T2-weighted MR image.
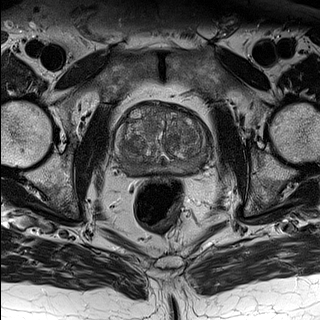
ADC MR.
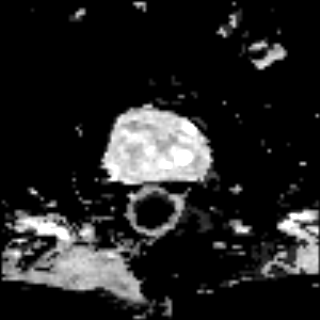
Pelvis.
• prostate transition zone: box=[121, 108, 205, 164]
• prostate peripheral zone: box=[117, 123, 208, 173]